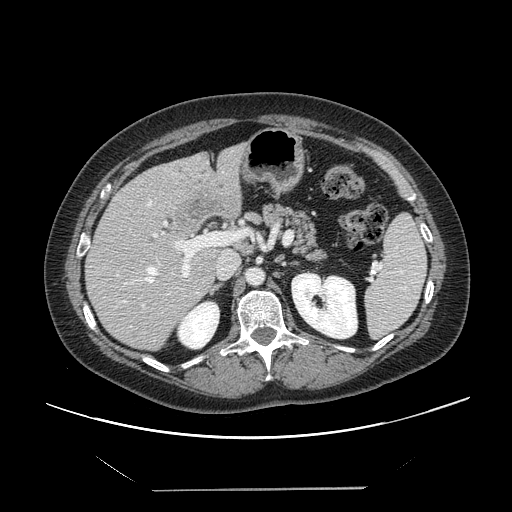
512x512; Liver; CT slice

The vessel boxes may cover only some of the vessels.
hepatic vessel: rect(142, 304, 144, 307); rect(145, 199, 153, 207); rect(172, 230, 250, 278); rect(161, 232, 163, 234); rect(121, 300, 126, 301); rect(217, 250, 238, 278); rect(163, 292, 170, 294); rect(115, 272, 119, 276); rect(163, 221, 166, 225); rect(152, 232, 159, 237); rect(124, 260, 159, 284) | liver tumor: rect(168, 177, 239, 237)